Head. Slice index 518. CT slice.

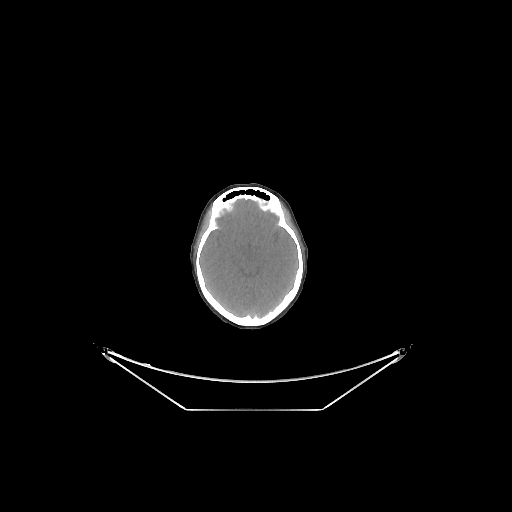
Brain at <bbox>199, 198, 298, 318</bbox>.